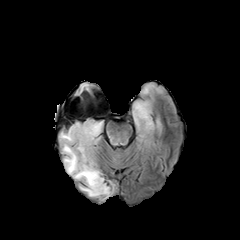
FLAIR MR image.
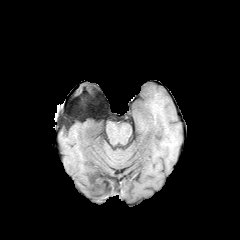
T1-weighted MRI of the same slice.
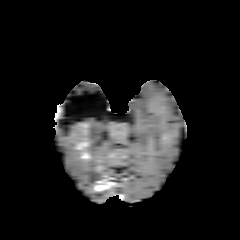
Post-contrast T1-weighted MR.
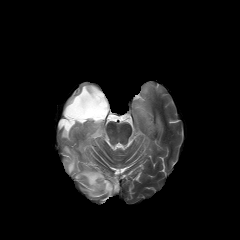
T2-weighted MR image of the same slice.
Findings:
- edema: (left=132, top=100, right=151, bottom=123), (left=59, top=117, right=112, bottom=197), (left=76, top=86, right=91, bottom=95)
- non-enhancing tumor core: (left=78, top=142, right=89, bottom=149), (left=82, top=152, right=89, bottom=159)
- enhancing tumor: (left=93, top=178, right=113, bottom=191)